Image width 471 mm, Computed tomography

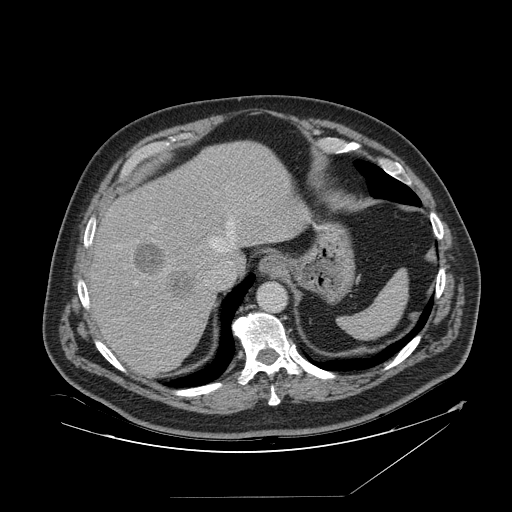

The spleen is located at rect(338, 271, 408, 339).